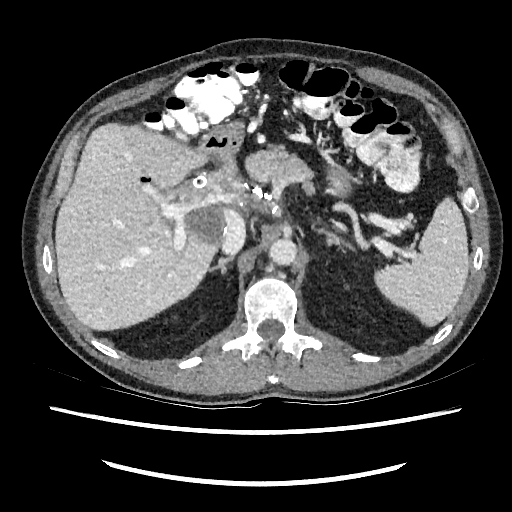

CT slice
2 hepatic lesion regions are bounded by [175,165,236,202], [190,205,221,242]. 2 liver regions are bounded by [55,125,216,328], [210,151,249,213].